Image size 240x240, Field of view 240x240 mm, Brain
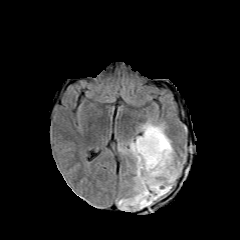
FLAIR MR image.
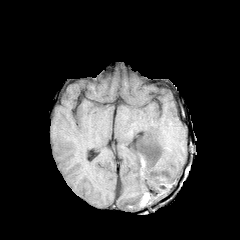
T1-weighted MR of the same slice.
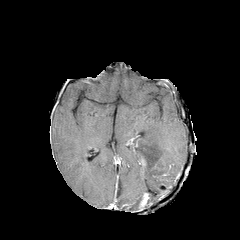
Post-contrast T1-weighted magnetic resonance of the same slice.
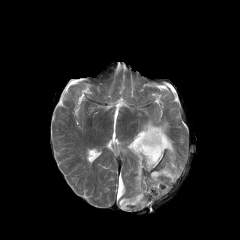
T2-weighted MR of the same slice.
Edema at <bbox>117, 120, 181, 211</bbox>.
Non-enhancing tumor core at <bbox>130, 135, 141, 151</bbox>.